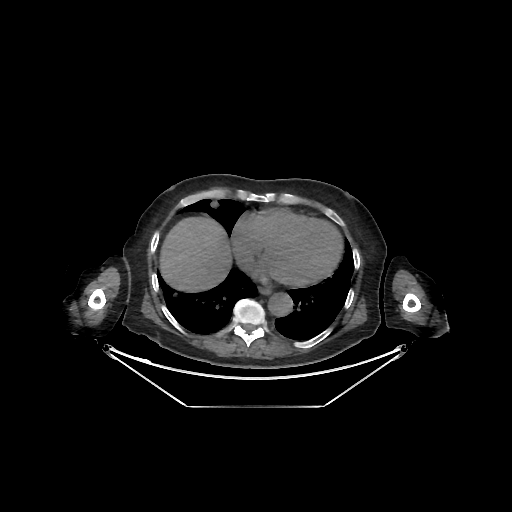
CT image
The liver is bounded by l=160, t=218, r=232, b=291. 3 lung regions appear at l=157, t=266, r=258, b=334; l=275, t=237, r=353, b=340; l=178, t=199, r=249, b=236. 10 bone regions are located at l=162, t=306, r=182, b=331; l=353, t=249, r=359, b=268; l=232, t=299, r=267, b=346; l=88, t=289, r=105, b=309; l=151, t=233, r=158, b=252; l=345, t=291, r=353, b=307; l=152, t=274, r=158, b=291; l=246, t=194, r=273, b=201; l=402, t=293, r=420, b=312; l=295, t=331, r=329, b=347.